Medial temporal lobe. MRI. Image size 36x50.
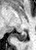
posterior hippocampus: region(11, 32, 26, 41)